Slice index 15, CT image, Abdomen 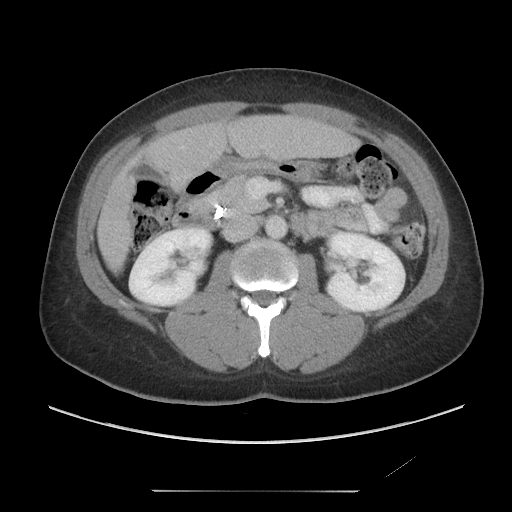

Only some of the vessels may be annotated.
{"hepatic_vessel": ["179:145:184:148"]}